Image size 512x512. Abdomen. CT.
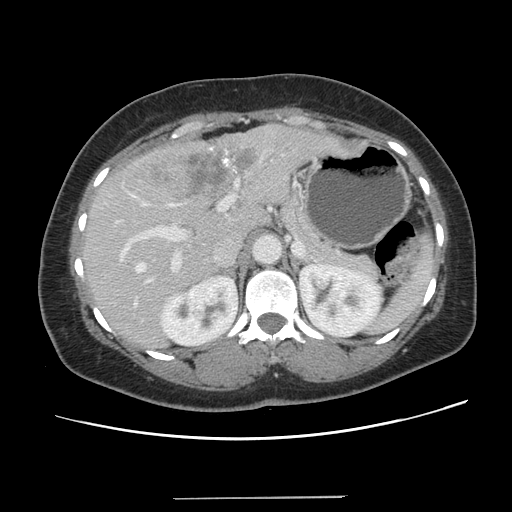
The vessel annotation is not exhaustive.
Hepatic vessel at (x1=217, y1=195, x2=234, y2=210), (x1=170, y1=203, x2=179, y2=206), (x1=172, y1=253, x2=180, y2=271), (x1=116, y1=221, x2=119, y2=222), (x1=235, y1=181, x2=239, y2=186), (x1=120, y1=226, x2=184, y2=260), (x1=141, y1=201, x2=146, y2=205), (x1=129, y1=193, x2=136, y2=197), (x1=137, y1=263, x2=145, y2=271), (x1=134, y1=298, x2=137, y2=306), (x1=146, y1=279, x2=151, y2=282).
Liver tumor at (x1=144, y1=147, x2=257, y2=198).